Image size 33x59; MR image; Slice 20/29
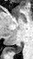
Segmented structures:
- posterior hippocampus: rect(9, 43, 22, 53)